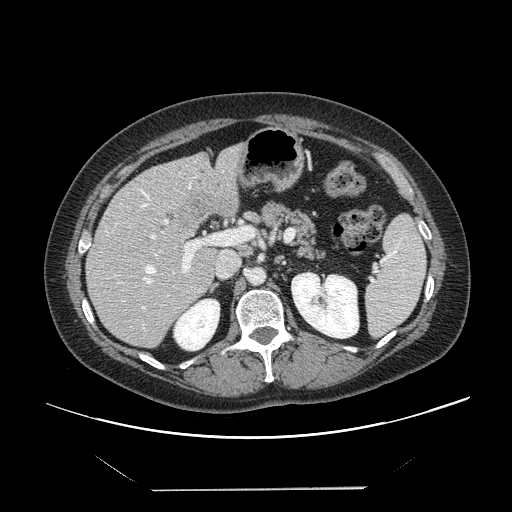
CT slice, Liver
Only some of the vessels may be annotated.
Hepatic vessel = l=163, t=219, r=166, b=224; l=142, t=306, r=145, b=309; l=113, t=274, r=117, b=276; l=181, t=227, r=254, b=274; l=106, t=230, r=112, b=234; l=142, t=264, r=156, b=284; l=128, t=225, r=129, b=227; l=121, t=300, r=123, b=301; l=119, t=282, r=123, b=282; l=154, t=251, r=160, b=255; l=138, t=189, r=151, b=209; l=115, t=224, r=116, b=226; l=150, t=233, r=155, b=238; l=162, t=232, r=164, b=233; l=216, t=250, r=239, b=277.
Liver tumor = l=167, t=181, r=234, b=236.